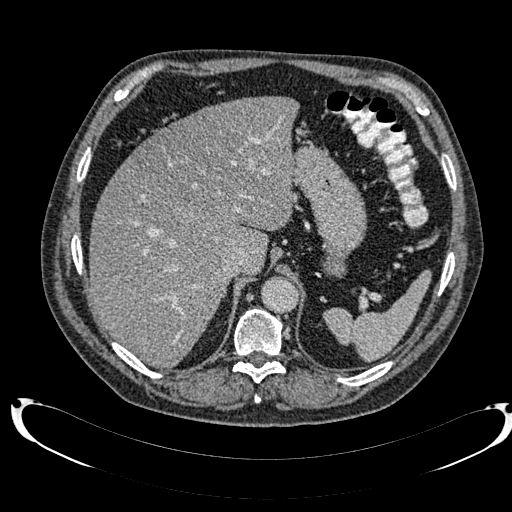
CT slice. Focal liver lesion — bbox=[134, 101, 255, 208].
Liver — bbox=[90, 96, 299, 368]; bbox=[148, 124, 174, 139].